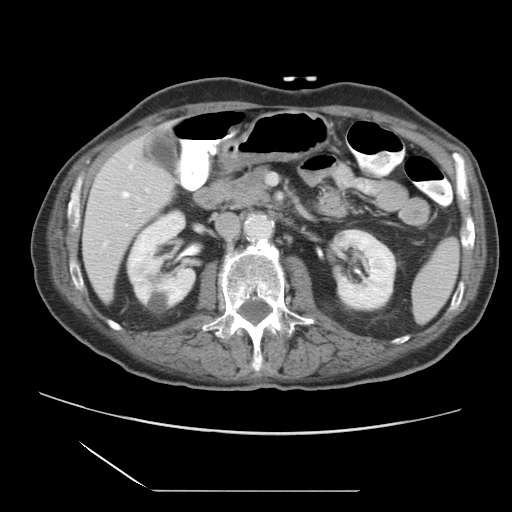 Abdomen. CT slice.

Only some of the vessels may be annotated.
Findings:
- hepatic vessel: bbox(123, 192, 128, 196); bbox(130, 166, 132, 168); bbox(104, 242, 107, 245)